CT 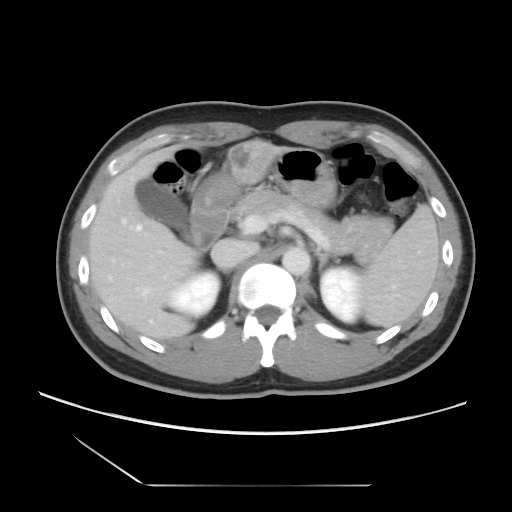
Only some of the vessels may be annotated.
liver_tumor:
  - bbox=[229, 142, 272, 174]
hepatic_vessel:
  - bbox=[137, 226, 140, 229]